CT image, Liver, Slice 101 of 141
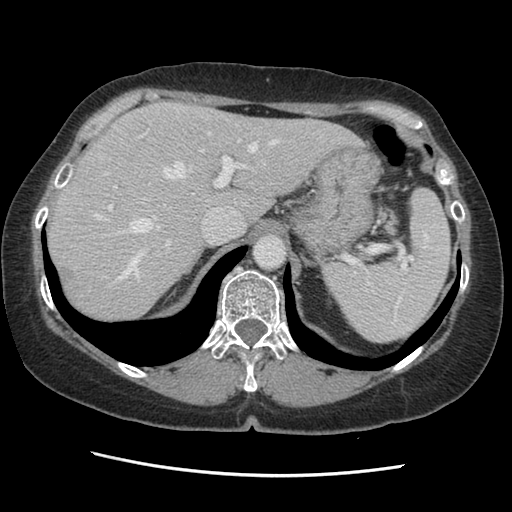
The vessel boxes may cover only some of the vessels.
* hepatic vessel: [94,214,103,219], [115,252,142,281], [214,156,243,186], [130,216,159,231], [248,142,256,151], [104,173,107,174], [166,240,169,247], [270,139,277,144], [208,132,211,134], [113,186,115,188], [108,205,112,209], [200,149,202,151], [238,139,240,141], [139,133,144,137], [163,162,191,177]